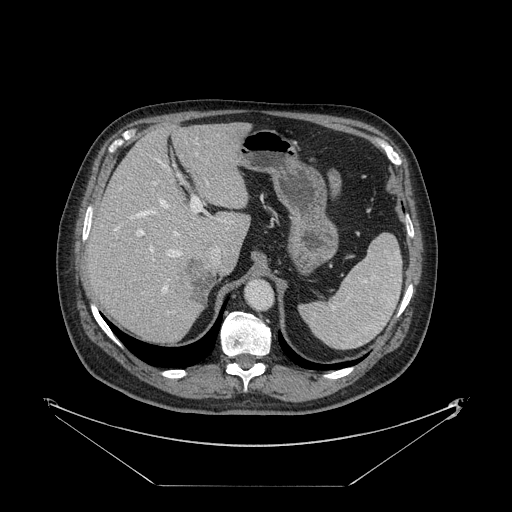 Abdomen. CT image. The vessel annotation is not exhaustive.
Liver tumor = [x1=183, y1=258, x2=213, y2=306].
Hepatic vessel = [x1=177, y1=173, x2=180, y2=177], [x1=152, y1=182, x2=155, y2=183], [x1=137, y1=229, x2=143, y2=234], [x1=156, y1=159, x2=163, y2=164], [x1=172, y1=163, x2=174, y2=166], [x1=191, y1=197, x2=214, y2=218], [x1=162, y1=286, x2=166, y2=292], [x1=174, y1=231, x2=177, y2=234], [x1=150, y1=246, x2=152, y2=250].